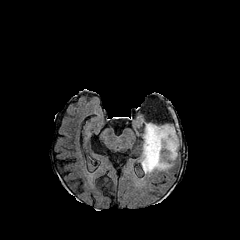
FLAIR MRI.
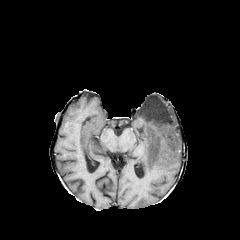
Same slice, T1-weighted MR.
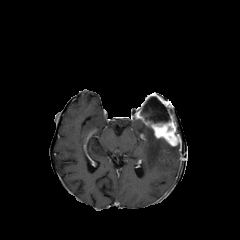
Same slice, post-contrast T1-weighted MRI.
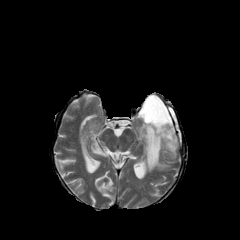
T2-weighted MR image.
Brain
The non-enhancing tumor core lies within l=136, t=94, r=174, b=123. The edema is bounded by l=140, t=123, r=178, b=173. The enhancing tumor is at l=136, t=113, r=179, b=146.